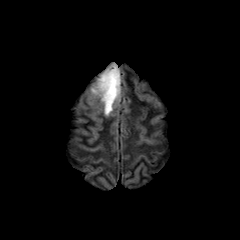
FLAIR MR.
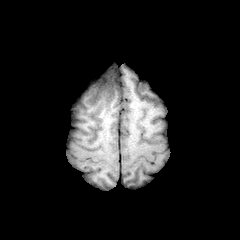
T1-weighted MR image of the same slice.
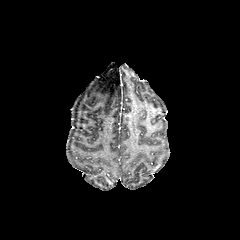
Post-contrast T1-weighted MRI of the same slice.
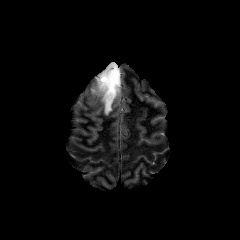
T2-weighted magnetic resonance of the same slice.
Image size 240x240
Annotated regions:
• edema: [87,63,122,115]